512x512, Slice 45 of 66, CT slice

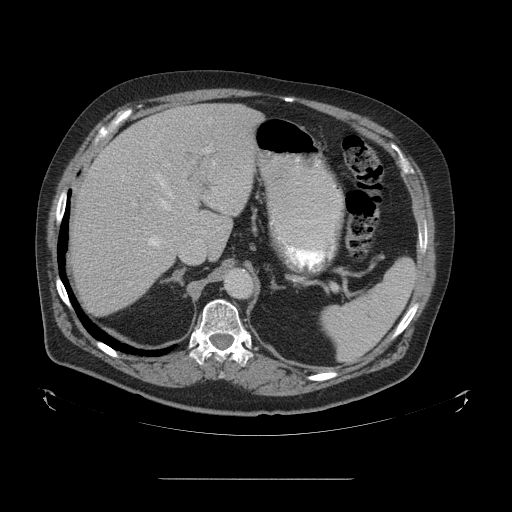 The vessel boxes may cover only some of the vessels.
15 hepatic vessel regions are located at x1=202, y1=217, x2=213, y2=226; x1=213, y1=187, x2=221, y2=193; x1=181, y1=207, x2=183, y2=210; x1=150, y1=170, x2=175, y2=212; x1=182, y1=173, x2=185, y2=176; x1=137, y1=140, x2=142, y2=141; x1=202, y1=144, x2=212, y2=152; x1=138, y1=250, x2=145, y2=253; x1=196, y1=230, x2=206, y2=234; x1=221, y1=207, x2=222, y2=208; x1=144, y1=232, x2=167, y2=248; x1=178, y1=239, x2=204, y2=264; x1=192, y1=160, x2=195, y2=162; x1=132, y1=201, x2=136, y2=206; x1=151, y1=143, x2=153, y2=147.